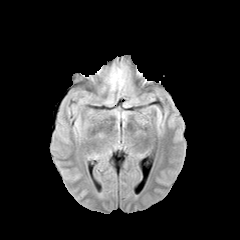
FLAIR MRI.
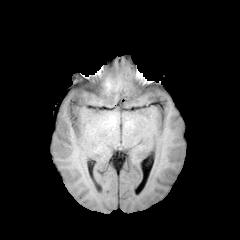
T1-weighted MR.
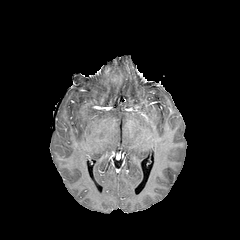
Post-contrast T1-weighted MR image.
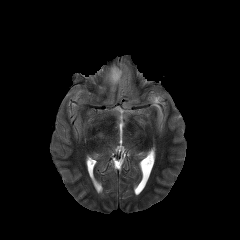
T2-weighted MR of the same slice.
Brain | 240x240
Edema at l=105, t=59, r=129, b=97.